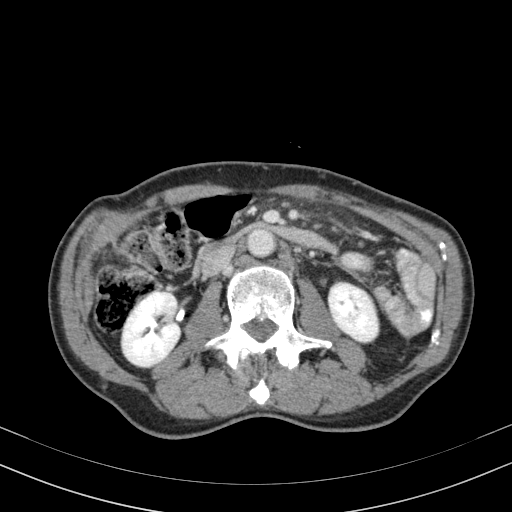
CT image; Abdomen
Kidney — l=329, t=283, r=377, b=341; l=122, t=292, r=179, b=366.